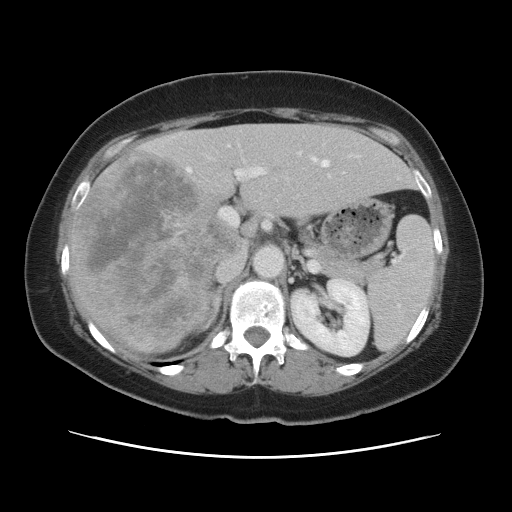

CT slice. Liver. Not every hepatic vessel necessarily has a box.
10 hepatic vessel regions are located at 218, 257, 243, 281; 206, 156, 209, 157; 219, 207, 238, 226; 297, 152, 300, 154; 351, 154, 357, 156; 227, 145, 229, 147; 235, 168, 265, 177; 322, 160, 328, 166; 187, 168, 190, 171; 311, 156, 316, 161. The liver tumor appears at 74, 152, 233, 346.